Slice 444/761 | CT slice
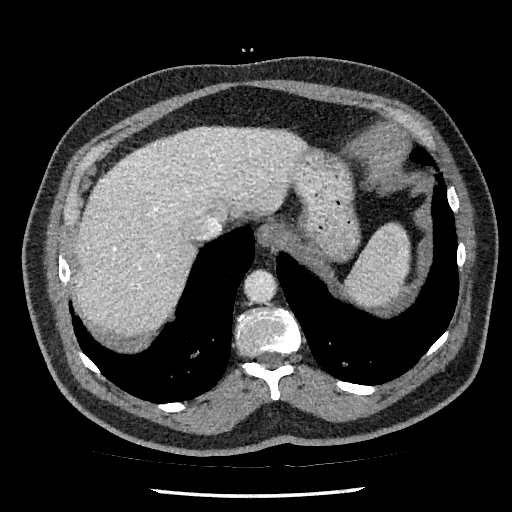 Liver at x1=74 y1=128 x2=305 y2=334.